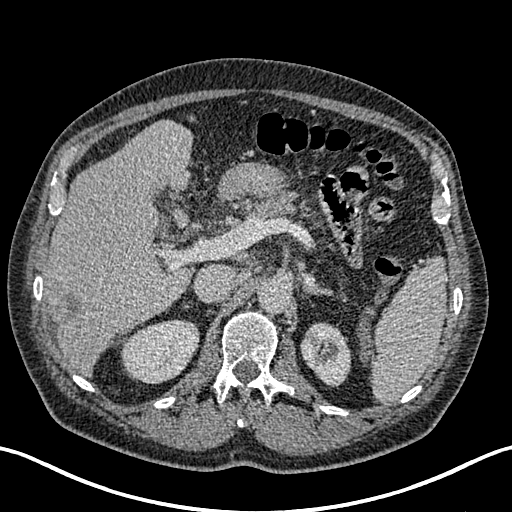

512x512 | CT slice

* focal liver lesion: [x1=54, y1=290, x2=96, y2=327], [x1=149, y1=187, x2=160, y2=201]
* liver: [x1=45, y1=120, x2=193, y2=375]
* kidney: [x1=301, y1=324, x2=349, y2=384], [x1=123, y1=321, x2=198, y2=382]